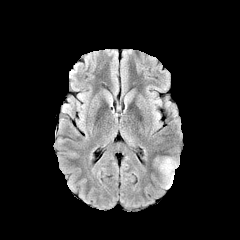
FLAIR MRI.
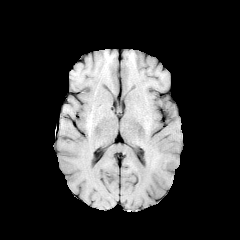
T1-weighted MR image.
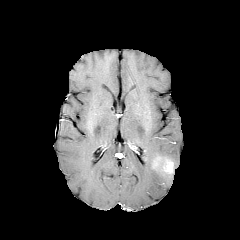
Post-contrast T1-weighted MR.
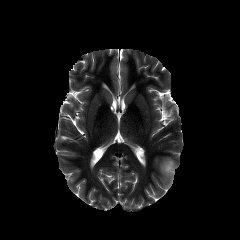
T2-weighted MR image.
The enhancing tumor appears at [163, 161, 173, 173]. The edema lies within [159, 157, 177, 188].